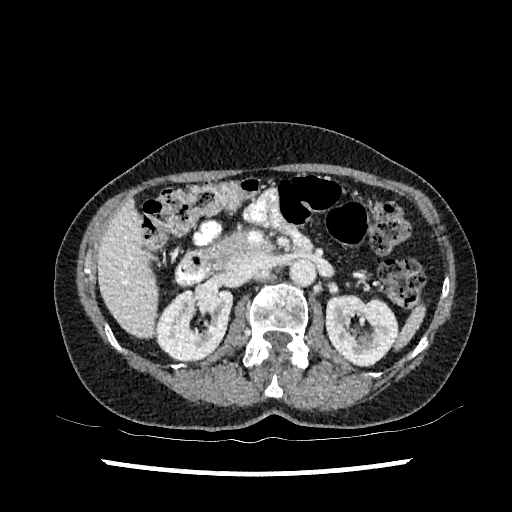

CT.

Segmented structures:
• kidney: x1=157, y1=280, x2=231, y2=360; x1=326, y1=297, x2=397, y2=365
• liver: x1=99, y1=202, x2=156, y2=337